FLAIR MR.
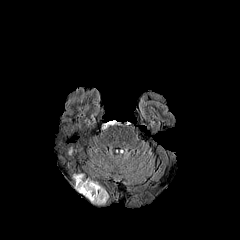
T1-weighted MR.
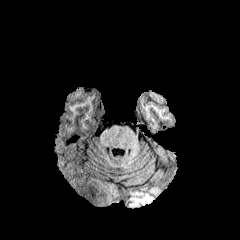
Post-contrast T1-weighted magnetic resonance.
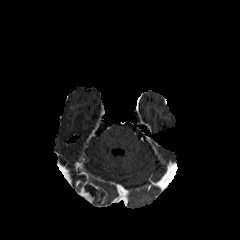
T2-weighted MR image.
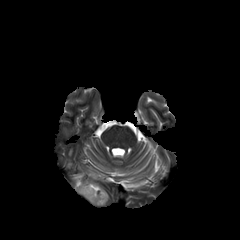
240x240
Non-enhancing tumor core = 84:181:109:206, 73:178:85:192.
Enhancing tumor = 78:186:93:203.